FLAIR MR image.
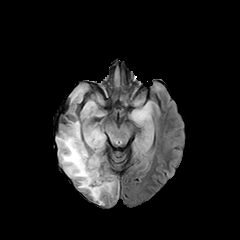
T1-weighted magnetic resonance.
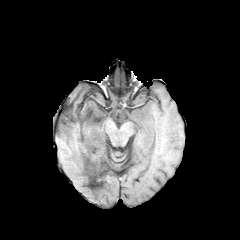
Post-contrast T1-weighted MR.
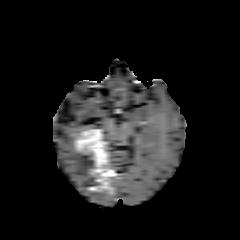
T2-weighted magnetic resonance.
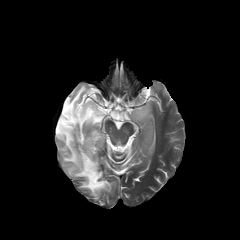
Segmented structures:
* edema: [56, 94, 103, 189], [130, 102, 151, 125], [88, 190, 103, 204], [68, 84, 88, 107]
* enhancing tumor: [76, 129, 112, 191]
* non-enhancing tumor core: [85, 154, 95, 173], [78, 115, 99, 133], [100, 158, 115, 191], [88, 174, 98, 187], [58, 102, 77, 134]